CT scan slice 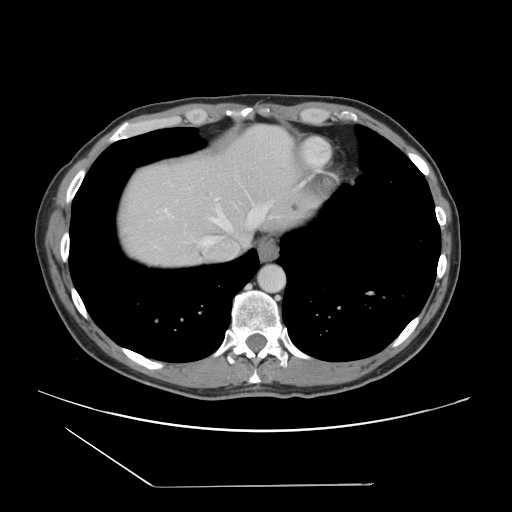
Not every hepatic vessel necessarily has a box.
hepatic vessel: {"x1": 248, "y1": 204, "x2": 270, "y2": 226}, {"x1": 204, "y1": 236, "x2": 207, "y2": 238}, {"x1": 211, "y1": 206, "x2": 231, "y2": 230}, {"x1": 164, "y1": 208, "x2": 169, "y2": 215}, {"x1": 215, "y1": 197, "x2": 218, "y2": 201}